FLAIR magnetic resonance.
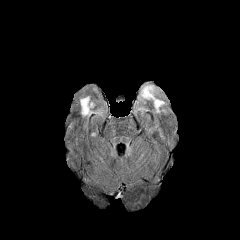
T1-weighted MR.
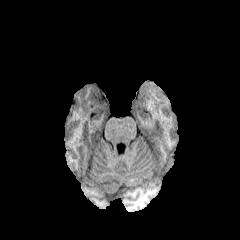
Post-contrast T1-weighted magnetic resonance.
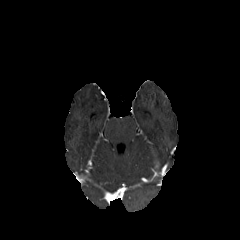
T2-weighted MR image.
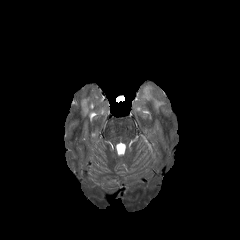
Brain
Edema = 141:85:164:112, 80:96:93:116.